512x512 px, Computed tomography
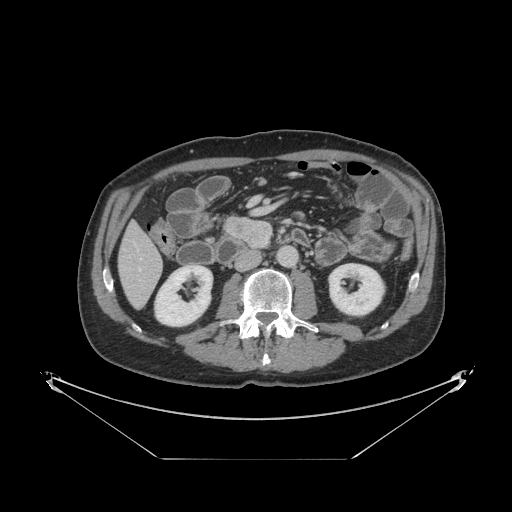 The pancreas appears at [215, 213, 240, 236]. The pancreatic tumor is located at [224, 216, 272, 249].